512x512 | Abdomen | CT

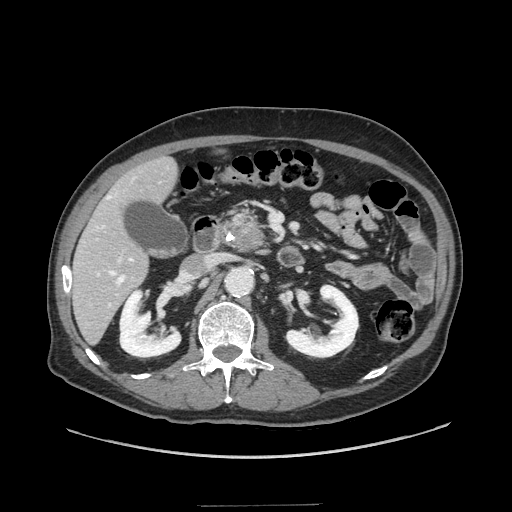 pancreatic tumor: [230, 223, 259, 245] | pancreas: [225, 213, 263, 249]